Image size 512x512; Computed tomography 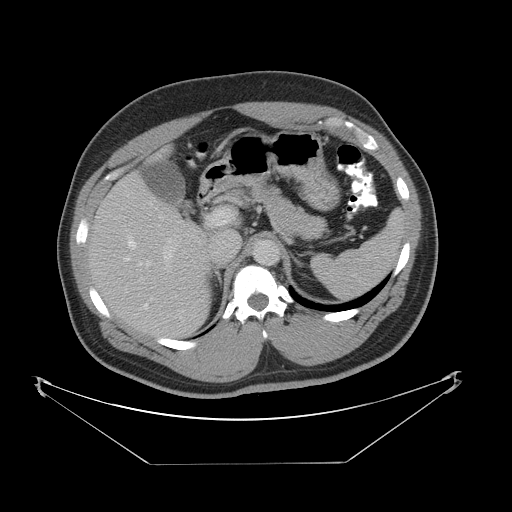 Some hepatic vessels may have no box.
Hepatic vessel at [178, 253, 183, 256], [185, 234, 199, 242], [163, 238, 176, 269], [188, 230, 190, 232], [210, 210, 231, 220], [210, 231, 237, 256].